Slice 66/155. Brain.
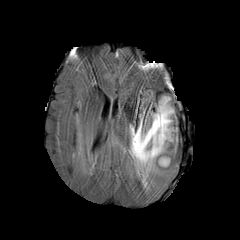
FLAIR MRI.
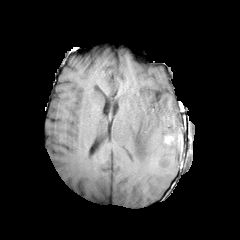
T1-weighted magnetic resonance of the same slice.
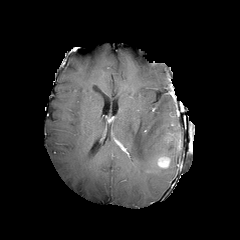
Same slice, post-contrast T1-weighted magnetic resonance.
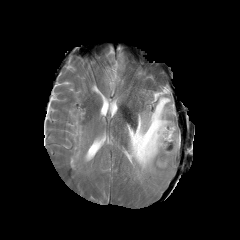
T2-weighted MR.
Edema: bounding box [126,95,178,185].
Enhancing tumor: bounding box [158,157,169,166].